512x512 px. Liver. Computed tomography.

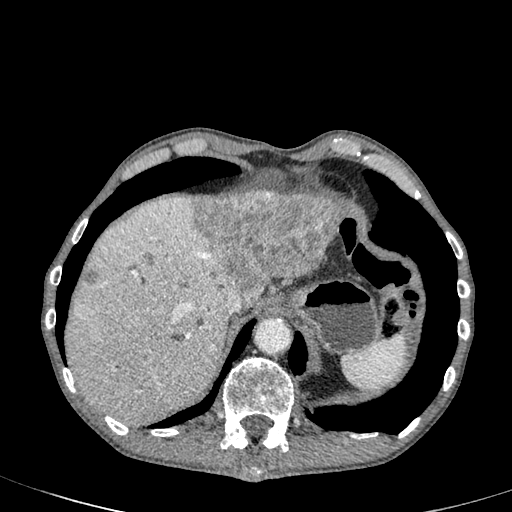

Liver lesion = box(145, 253, 153, 265); box(83, 269, 97, 284); box(191, 192, 343, 306); box(182, 276, 188, 286).
Liver = box(271, 277, 301, 281); box(66, 197, 239, 423).